Slice index 434. CT scan slice. 512x512 px.

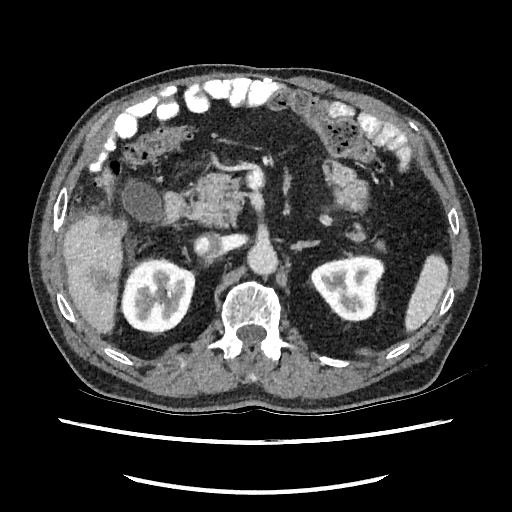 • hepatic lesion: rect(96, 215, 125, 235); rect(89, 267, 116, 292)
• kidney: rect(121, 258, 194, 333); rect(311, 253, 383, 321)
• liver: rect(63, 214, 122, 331); rect(102, 170, 112, 200)